CT slice. 512x512 px. 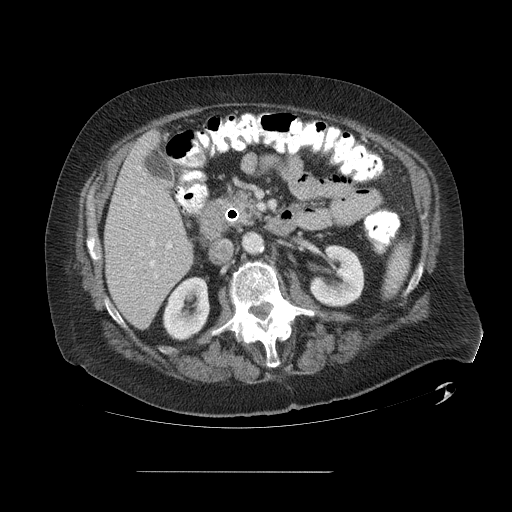
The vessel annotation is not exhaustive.
Hepatic vessel = (138,167,140,168), (150,239,154,245), (150,260,154,265), (166,242,171,247), (154,274,157,279), (133,198,135,199), (148,214,149,215).